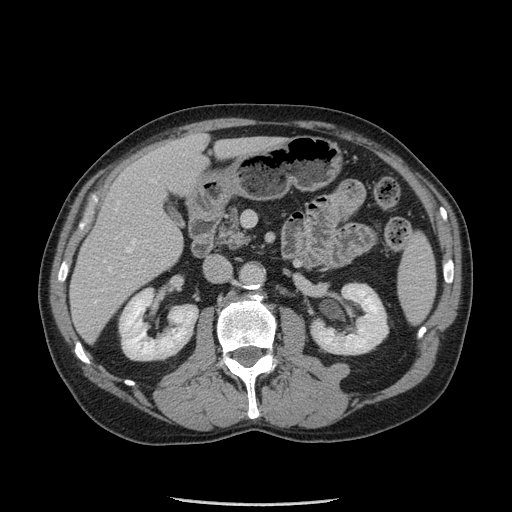

CT slice
Annotated regions:
• pancreas: left=216, top=208, right=250, bottom=249